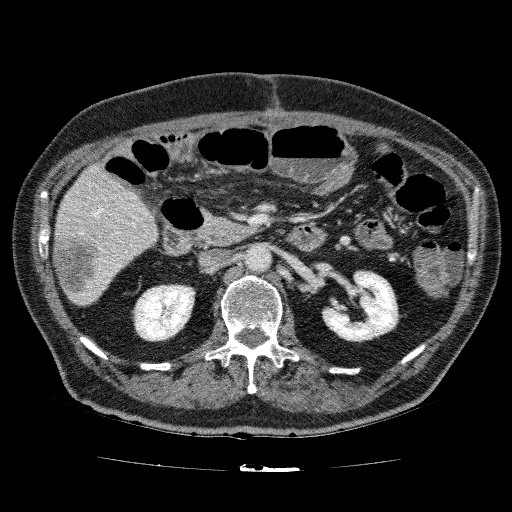
CT image.

<segmentation>
  <liver>(x1=55, y1=161, x2=159, y2=306)</liver>
  <kidney>(x1=133, y1=285, x2=194, y2=340), (x1=322, y1=271, x2=397, y2=341)</kidney>
  <focal_liver_lesion>(x1=53, y1=232, x2=101, y2=295)</focal_liver_lesion>
</segmentation>